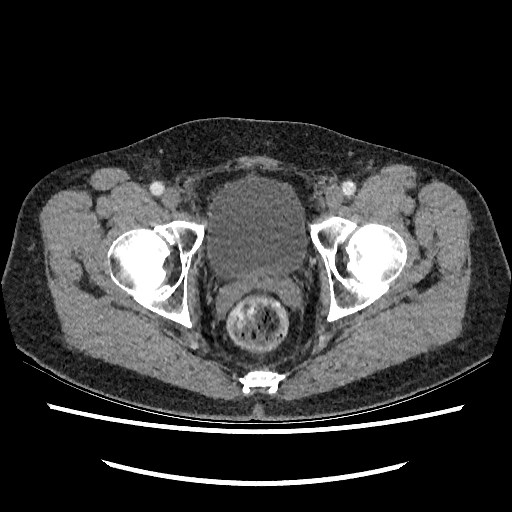 Computed tomography | 512x512 px | Pelvis
urinary_bladder:
  - x1=206 y1=172 x2=307 y2=279